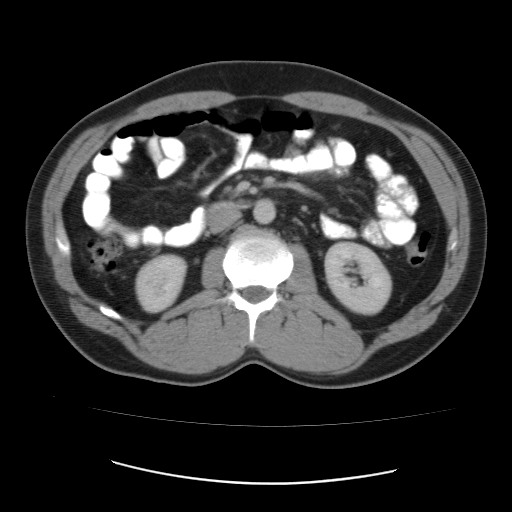

CT scan slice. Image size 512x512.

The colon tumor is located at 405,241,426,260.